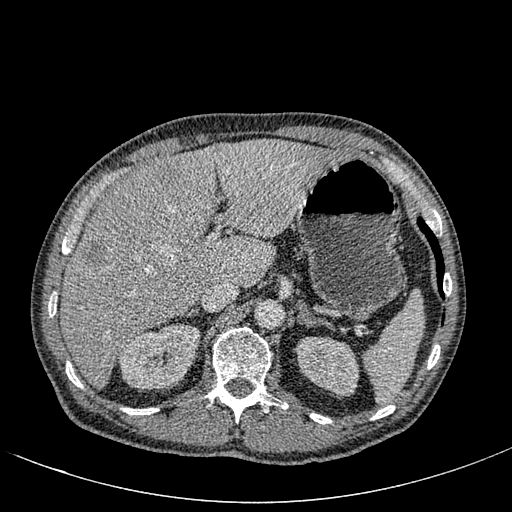 CT image.
Liver — [60, 139, 351, 388].
Focal liver lesion — [213, 144, 225, 156], [154, 162, 176, 182], [84, 240, 104, 266].
Kidney — [296, 337, 358, 394], [118, 324, 199, 388].